Image size 240x240; Slice 73 of 155
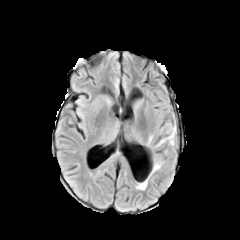
FLAIR MRI.
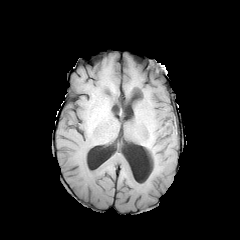
Same slice, T1-weighted MRI.
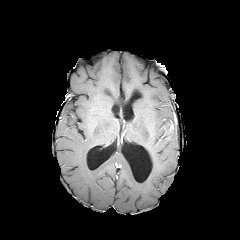
Post-contrast T1-weighted MR image.
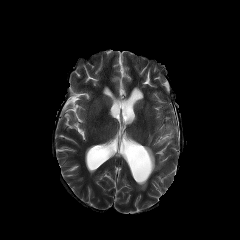
T2-weighted magnetic resonance.
3 edema regions are bounded by <bbox>166, 122, 176, 144</bbox>, <bbox>136, 179, 147, 189</bbox>, <bbox>151, 158, 164, 174</bbox>.